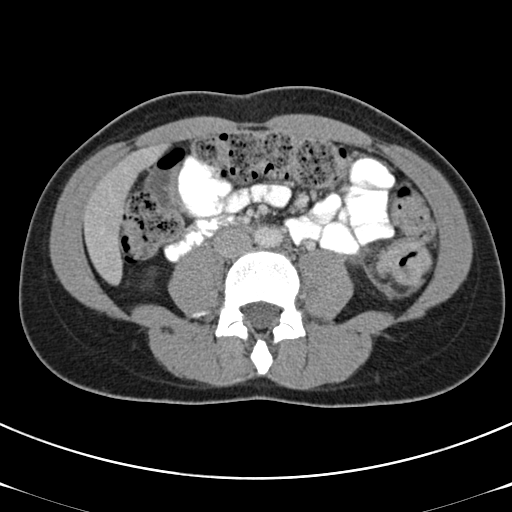

CT slice
The colon tumor lies within rect(386, 240, 432, 285).